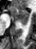

MRI slice. Hippocampus. The posterior hippocampus is bounded by x1=22, y1=23, x2=25, y2=24. The anterior hippocampus is at x1=10, y1=6, x2=29, y2=22.